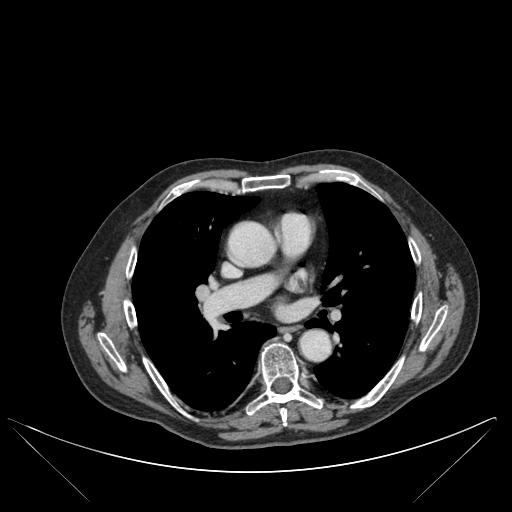 Chest, CT scan slice

Bone at bbox(143, 358, 177, 406); bbox(409, 240, 420, 262); bbox(420, 307, 446, 350); bbox(351, 358, 403, 407); bbox(336, 170, 365, 187); bbox(98, 333, 126, 371); bbox(242, 175, 289, 191); bbox(126, 248, 136, 276); bbox(124, 300, 136, 326); bbox(411, 293, 421, 321); bbox(247, 343, 322, 424).
Lung at bbox(132, 191, 275, 410); bbox(305, 182, 414, 398).